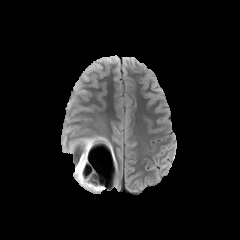
FLAIR magnetic resonance.
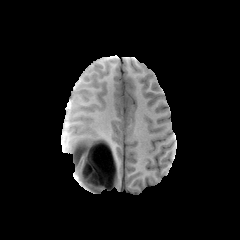
T1-weighted MRI of the same slice.
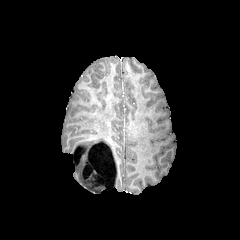
Post-contrast T1-weighted MR image.
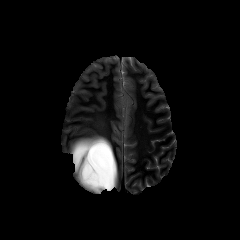
T2-weighted magnetic resonance.
Brain
Non-enhancing tumor core: bounding box box=[74, 141, 106, 191].
Edema: bounding box box=[75, 156, 93, 191]; box=[71, 136, 108, 161].